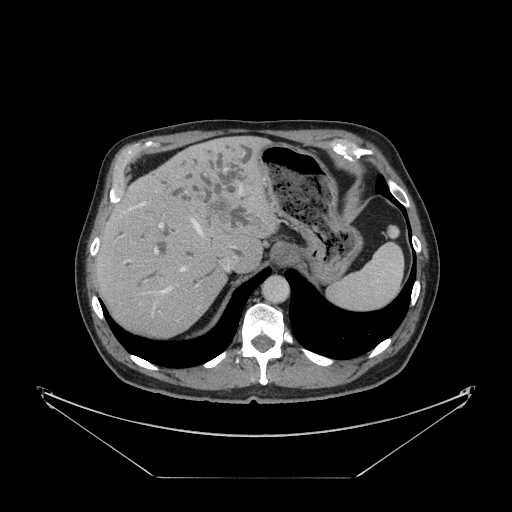 Abdomen; Computed tomography
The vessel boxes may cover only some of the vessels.
{"hepatic_vessel": ["box=[180, 268, 185, 270]", "box=[159, 223, 162, 227]", "box=[225, 266, 228, 270]", "box=[136, 203, 144, 207]", "box=[239, 186, 241, 194]", "box=[154, 249, 157, 253]", "box=[192, 221, 201, 233]", "box=[159, 288, 170, 294]"], "liver_tumor": ["box=[202, 195, 238, 228]"]}